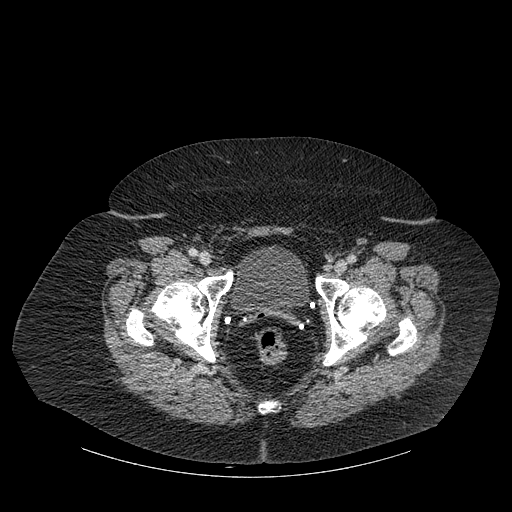
CT
The urinary bladder is located at (231,245,310,322). 5 bone regions are bounded by (388,318,416,355), (150,272,232,361), (126,309,152,345), (315,276,386,365), (259,402,276,412).